Lower abdomen, CT slice 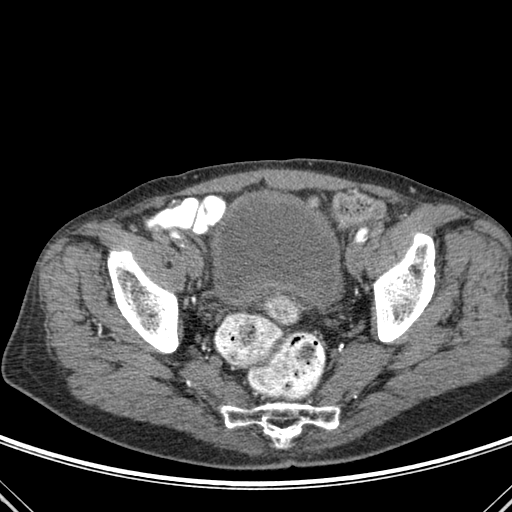

The urinary bladder is at x1=206 y1=194 x2=345 y2=305. 3 bone regions are bounded by x1=220 y1=402 x2=339 y2=447, x1=374 y1=233 x2=435 y2=342, x1=108 y1=250 x2=178 y2=353.